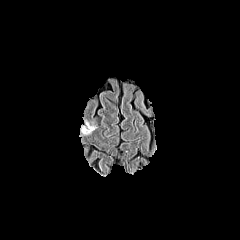
FLAIR MRI.
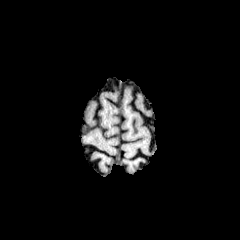
T1-weighted magnetic resonance.
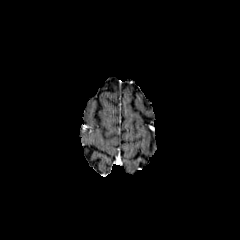
Post-contrast T1-weighted magnetic resonance.
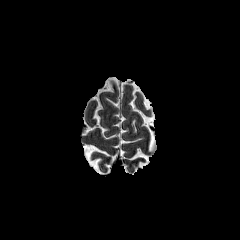
Same slice, T2-weighted magnetic resonance.
Image size 240x240
edema:
  - box=[79, 117, 98, 137]